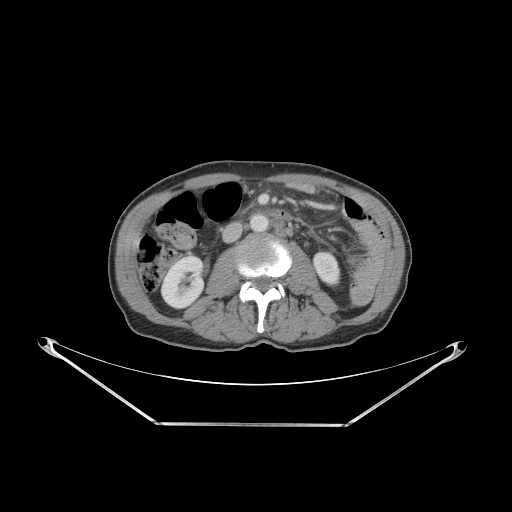 Computed tomography. Abdomen. <segmentation>
  <bone>left=237, top=238, right=289, bottom=278; left=240, top=281, right=284, bottom=332</bone>
  <kidney>left=314, top=253, right=338, bottom=283; left=162, top=256, right=202, bottom=307</kidney>
</segmentation>